512x512 px. Liver. Computed tomography.

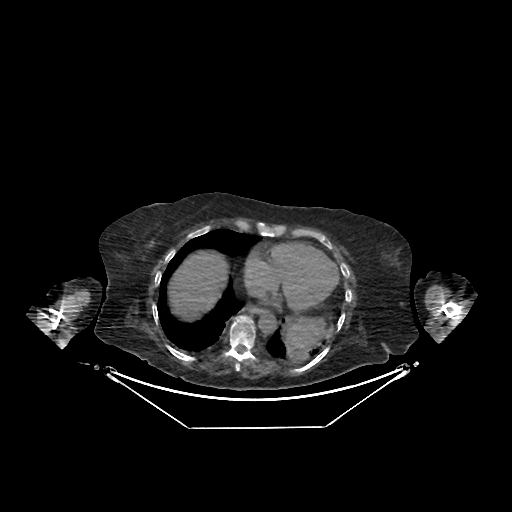

The liver appears at [x1=167, y1=250, x2=229, y2=321].